FLAIR MR.
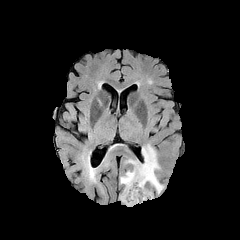
T1-weighted MR image.
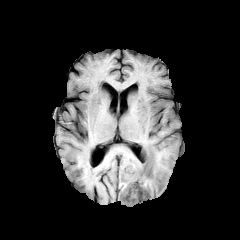
Post-contrast T1-weighted magnetic resonance.
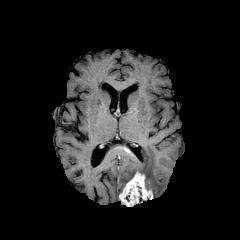
T2-weighted MR.
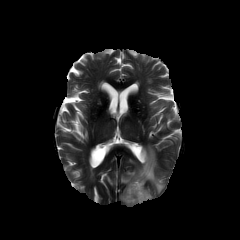
Brain
The enhancing tumor is at (119,172,152,206). The edema is at (120,144,164,194).